33x50; Field of view 33x50 mm; MRI slice 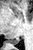
posterior_hippocampus:
  - (7,39,19,43)